FLAIR MR image.
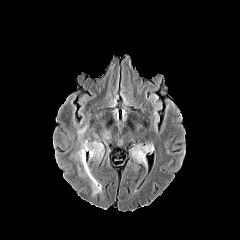
T1-weighted MR.
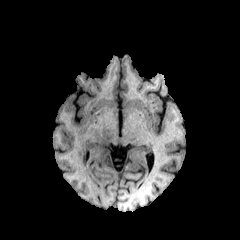
Post-contrast T1-weighted MRI.
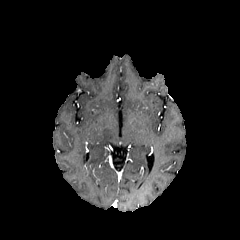
T2-weighted MR.
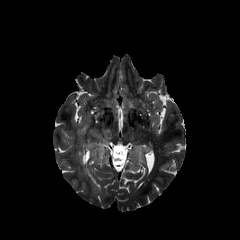
Brain. 240x240 px.
Edema = <box>78,143,85,164</box>, <box>132,143,152,164</box>, <box>89,147,102,157</box>, <box>86,164,101,192</box>, <box>77,126,86,137</box>.